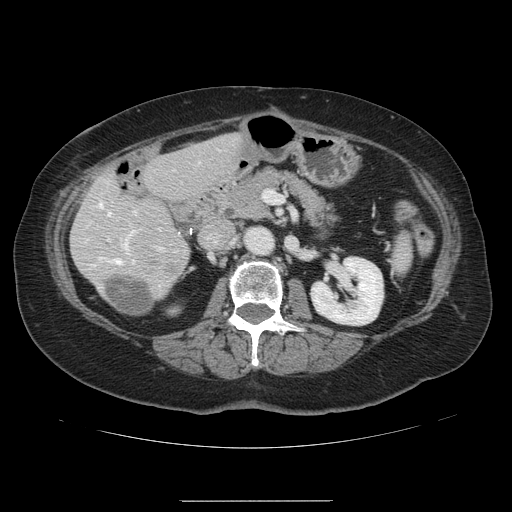
Image size 512x512. CT. Liver.

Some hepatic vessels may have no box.
<segmentation>
  <liver_tumor>(150,259,159,264), (168,265,185,286), (109,280,154,313)</liver_tumor>
  <hepatic_vessel>(97,202,102,206), (122,230,133,248), (107,212,110,215), (133,211,136,213), (107,238,109,239), (132,261,133,262), (156,247,162,249), (99,255,121,263)</hepatic_vessel>
</segmentation>